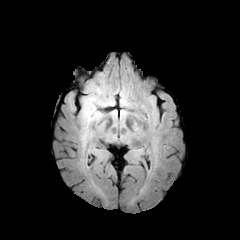
FLAIR MR image.
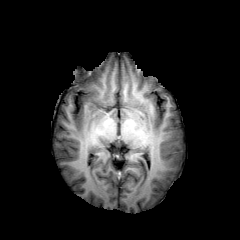
Same slice, T1-weighted magnetic resonance.
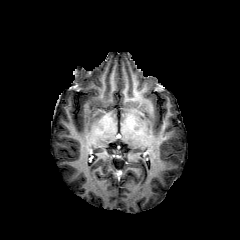
Same slice, post-contrast T1-weighted MR image.
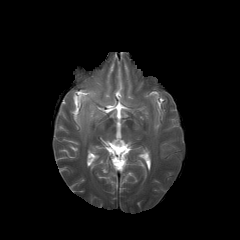
T2-weighted MR image of the same slice.
Head
{
  "edema": [
    "x1=78, y1=88, x2=112, y2=129",
    "x1=120, y1=88, x2=131, y2=108"
  ]
}